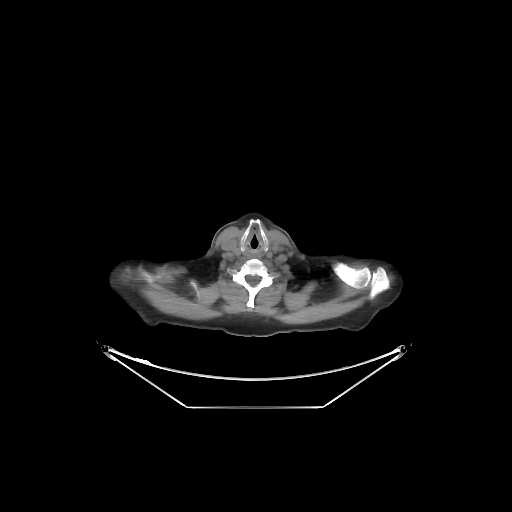 CT scan slice; 512x512 px
{"lung": ["[x1=251, y1=236, x2=257, y2=248]"], "bone": ["[x1=233, y1=259, x2=272, y2=307]", "[x1=334, y1=263, x2=388, y2=298]"]}